Field of view 240x240 mm; Head; 240x240
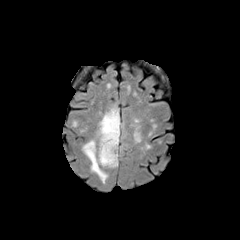
FLAIR magnetic resonance.
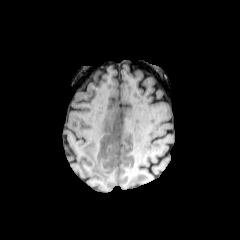
Same slice, T1-weighted MR image.
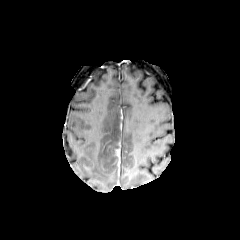
Same slice, post-contrast T1-weighted magnetic resonance.
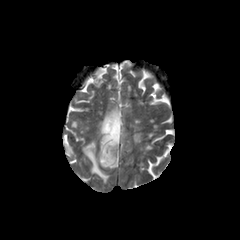
T2-weighted magnetic resonance of the same slice.
The edema is located at 82:106:120:183. The enhancing tumor lies within 115:143:120:169. The non-enhancing tumor core appears at 108:142:119:167.